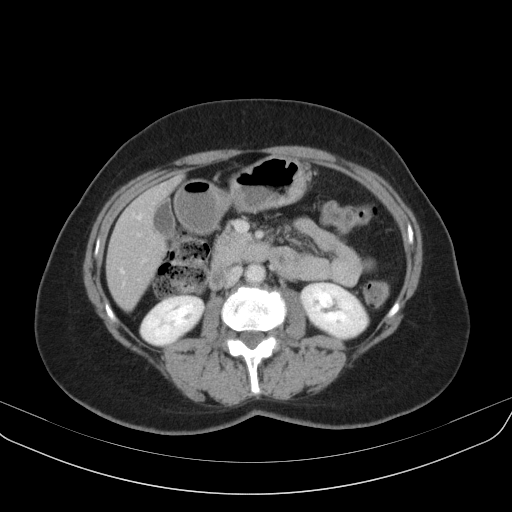

Abdomen; CT scan slice
Pancreas: bounding box bbox=[209, 224, 268, 277].